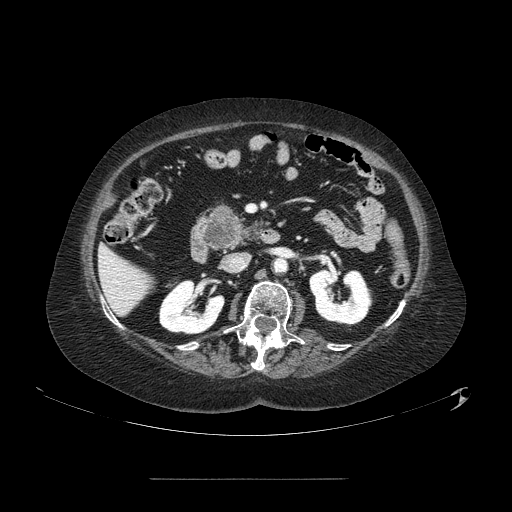
Abdomen. CT image. The pancreatic tumor lies within left=203, top=206, right=238, bottom=246. The pancreas is bounded by left=203, top=211, right=243, bottom=248.